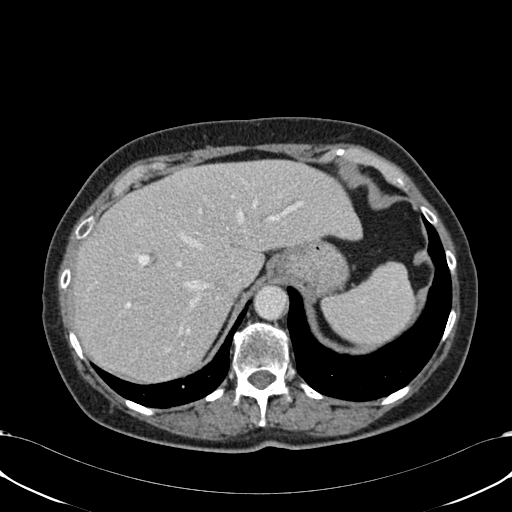 Liver; Computed tomography

The liver appears at bbox=[73, 159, 361, 379].